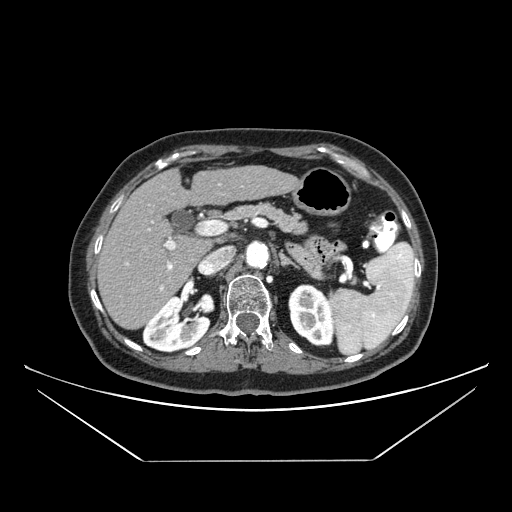 512x512 px, CT

The pancreas is at 196 203 308 236.